CT slice.

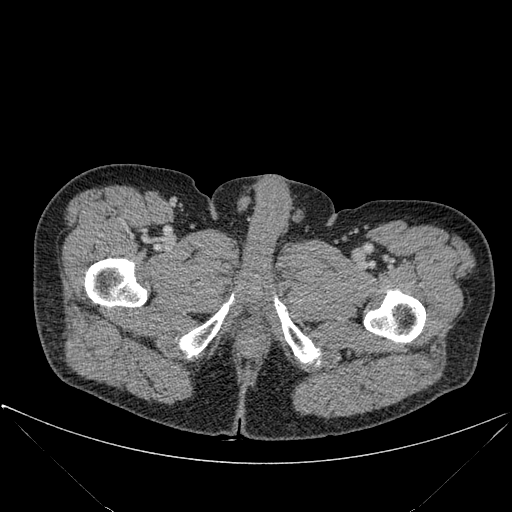
bone:
  - x1=85, y1=258, x2=146, y2=306
  - x1=364, y1=290, x2=425, y2=342
  - x1=179, y1=294, x2=233, y2=357
  - x1=274, y1=297, x2=320, y2=364